Computed tomography; Slice index 100; Image width 377 mm; 512x512

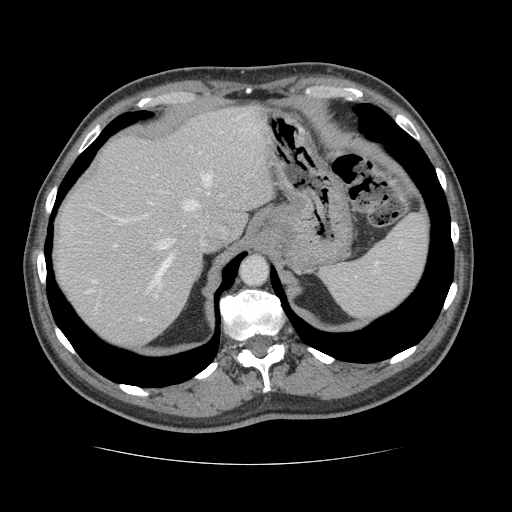 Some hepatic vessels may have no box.
13 hepatic vessel regions are located at x1=202, y1=174, x2=211, y2=185; x1=151, y1=254, x2=172, y2=287; x1=139, y1=318, x2=141, y2=319; x1=114, y1=244, x2=116, y2=246; x1=149, y1=202, x2=151, y2=203; x1=91, y1=280, x2=95, y2=282; x1=207, y1=191, x2=209, y2=193; x1=157, y1=239, x2=173, y2=247; x1=111, y1=215, x2=127, y2=223; x1=87, y1=290, x2=91, y2=291; x1=236, y1=114, x2=244, y2=118; x1=154, y1=293, x2=157, y2=296; x1=183, y1=200, x2=198, y2=209.